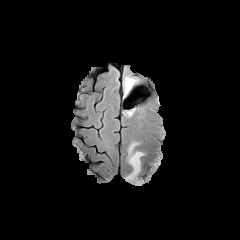
FLAIR MRI.
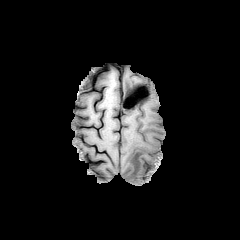
T1-weighted MR image of the same slice.
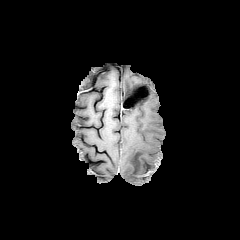
Post-contrast T1-weighted MR image.
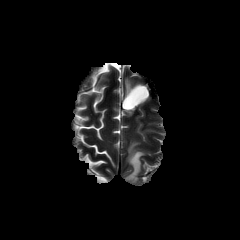
T2-weighted MRI.
Brain
<segmentation>
  <edema>(123,78,132,95), (125,141,145,181)</edema>
</segmentation>